FLAIR MR image.
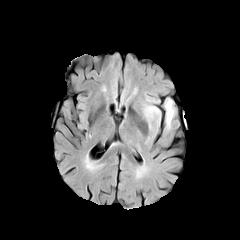
T1-weighted magnetic resonance.
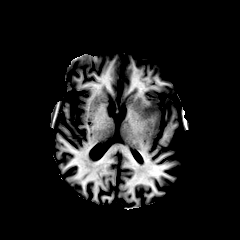
Post-contrast T1-weighted magnetic resonance.
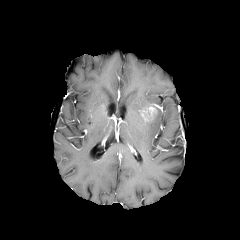
T2-weighted MR.
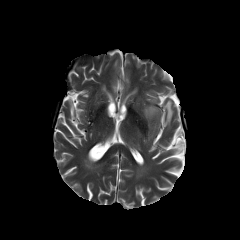
Brain.
The edema is located at (left=165, top=99, right=174, bottom=127).